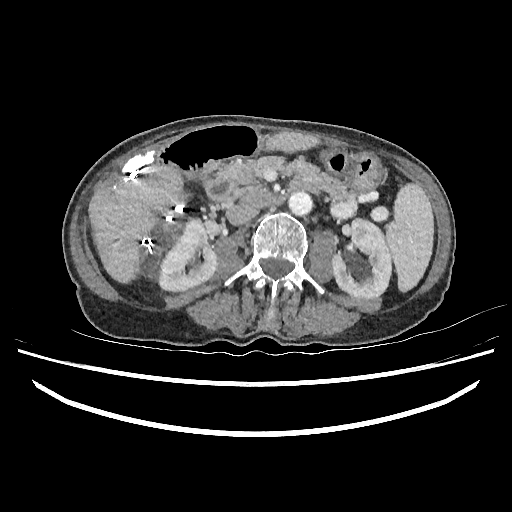

512x512; CT
liver:
  - 88, 166, 182, 282
  - 266, 132, 318, 151
kidney:
  - 159, 220, 219, 290
  - 332, 219, 391, 298
liver_lesion:
  - 141, 239, 165, 278